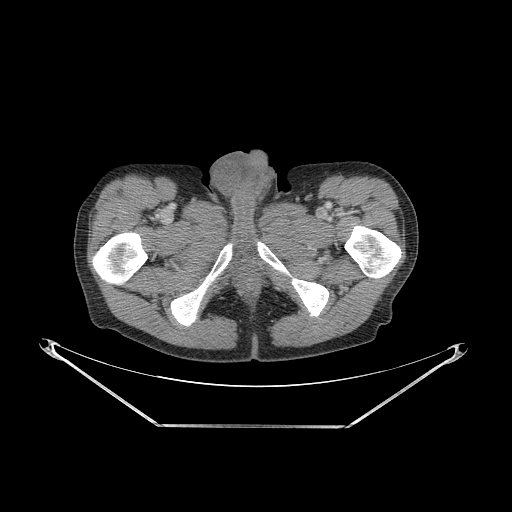
CT image | 512x512
Bone — rect(92, 232, 147, 284); rect(344, 226, 401, 278); rect(171, 244, 232, 325); rect(291, 278, 328, 315); rect(257, 242, 291, 276).